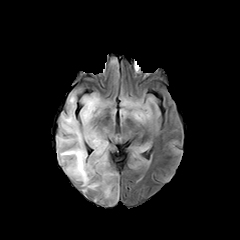
FLAIR MR image.
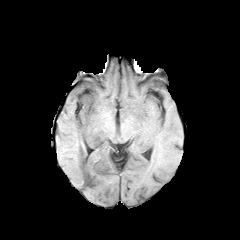
Same slice, T1-weighted MRI.
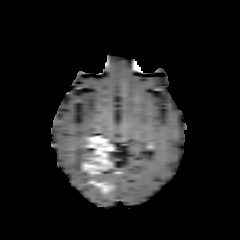
Post-contrast T1-weighted MR.
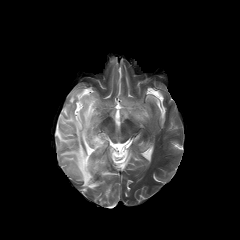
T2-weighted MR of the same slice.
3 edema regions are bounded by [56, 90, 101, 191], [132, 108, 148, 121], [104, 168, 116, 183]. The non-enhancing tumor core appears at [82, 151, 111, 185]. 3 enhancing tumor regions appear at [82, 162, 91, 172], [85, 136, 113, 173], [92, 178, 111, 194].